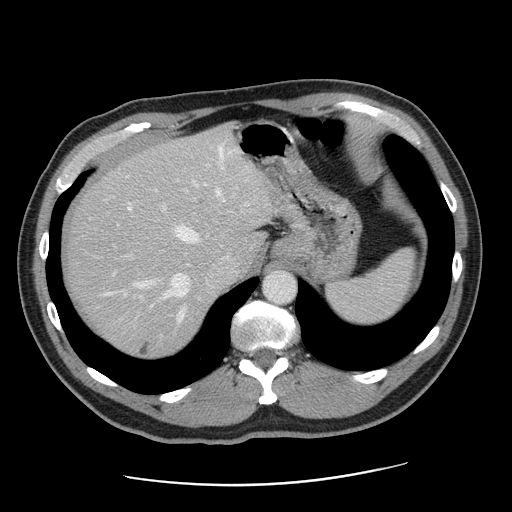

Abdomen, CT slice

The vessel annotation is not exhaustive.
Liver tumor — [138,338,154,357], [197,197,205,205].
Hepatic vessel — [134,282,146,286], [103,294,108,294], [163,274,187,296], [164,204,164,207], [129,204,132,208], [127,255,130,256], [202,244,246,283], [177,311,183,322], [175,226,196,241], [194,181,195,183], [219,146,222,152], [217,188,224,200].